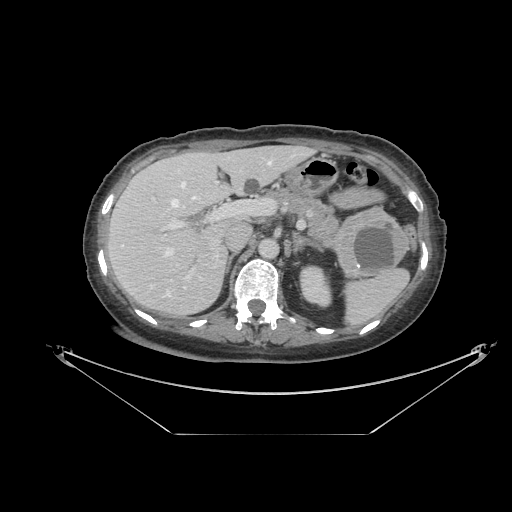 Abdomen. CT.
The pancreatic tumor is at 335 207 408 277. The pancreas is bounded by 264 188 342 252.